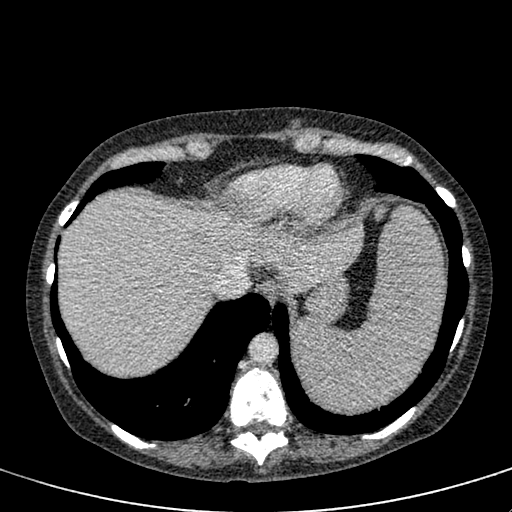 Liver | CT slice

Liver lesion: bbox(186, 227, 214, 247).
Liver: bbox(59, 193, 364, 376).